FLAIR MR image.
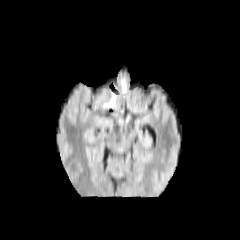
T1-weighted MR image.
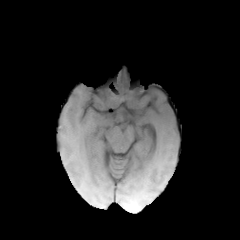
Post-contrast T1-weighted MR image.
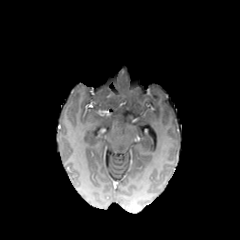
T2-weighted MR image.
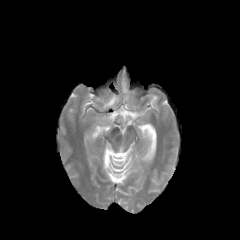
Brain
Findings:
* non-enhancing tumor core: box=[90, 87, 113, 109]